Slice 514 of 671. Computed tomography. Liver.

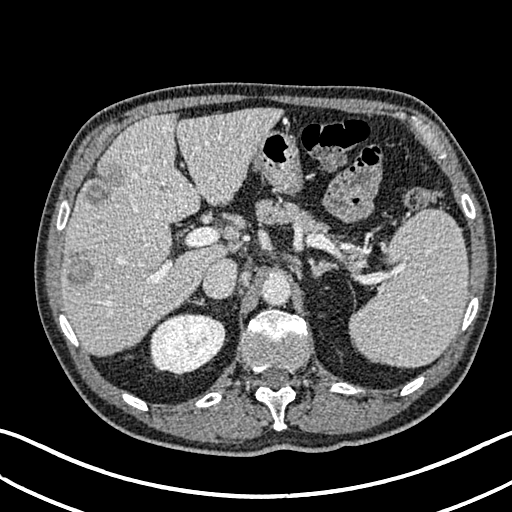
liver: bbox=[62, 109, 279, 354] | hepatic lesion: bbox=[67, 251, 94, 285]; bbox=[84, 159, 125, 204] | kidney: bbox=[151, 315, 224, 372]